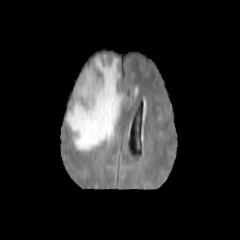
FLAIR MRI.
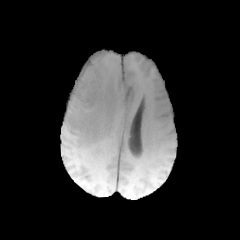
T1-weighted MR.
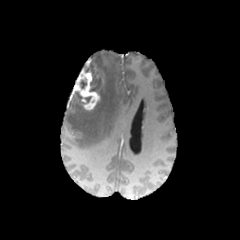
Post-contrast T1-weighted MR of the same slice.
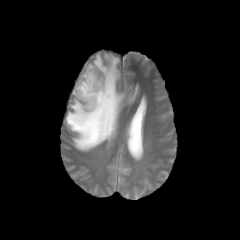
T2-weighted MRI of the same slice.
Findings:
- edema: (65, 53, 126, 152)
- enhancing tumor: (73, 58, 100, 109)
- non-enhancing tumor core: (85, 56, 105, 98), (75, 93, 84, 108)